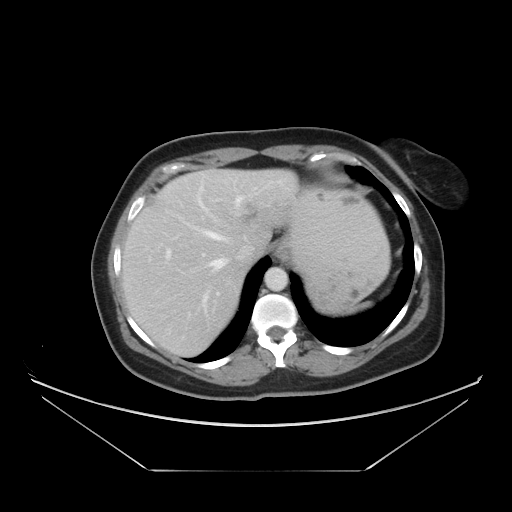

CT image

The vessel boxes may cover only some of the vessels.
Hepatic vessel: left=167, top=250, right=169, bottom=257; left=192, top=196, right=209, bottom=212; left=214, top=261, right=221, bottom=269; left=203, top=231, right=224, bottom=239.